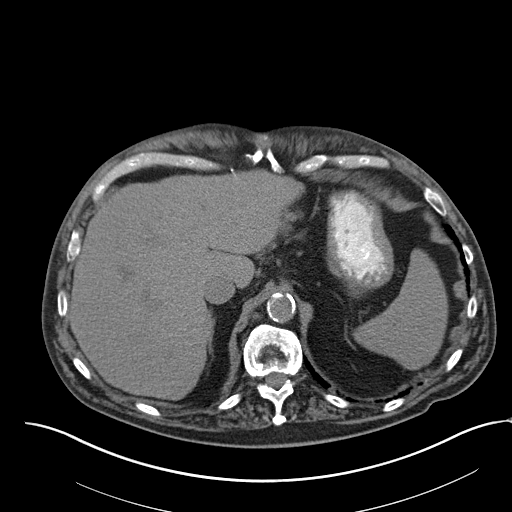
512x512 px, CT image
spleen:
  - (x1=357, y1=252, x2=446, y2=367)